512x512; Computed tomography

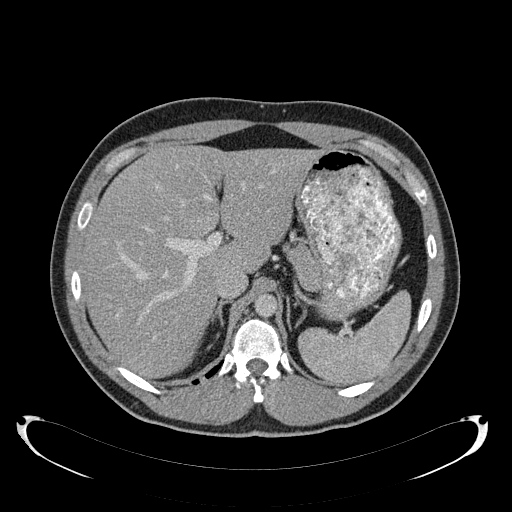

Annotated regions:
* liver: 85,145,325,377